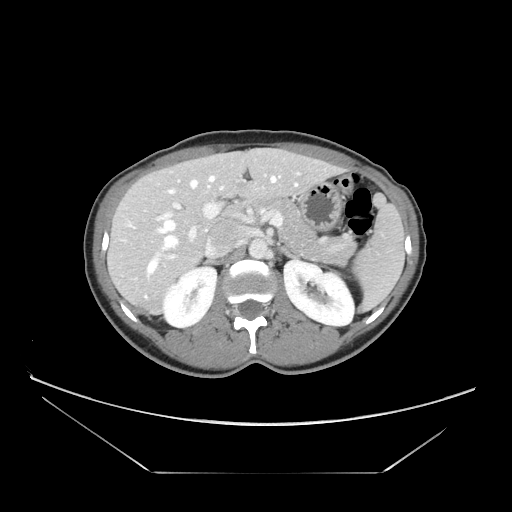

CT. 512x512 px. - pancreas: 268 198 347 262
- pancreatic tumor: 322 237 345 247, 321 247 356 266